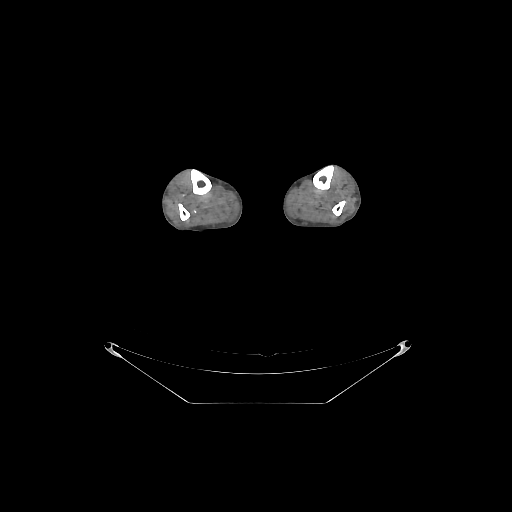 CT slice
Bone — [178, 203, 189, 220], [313, 165, 333, 189], [332, 201, 345, 215], [190, 169, 211, 194].